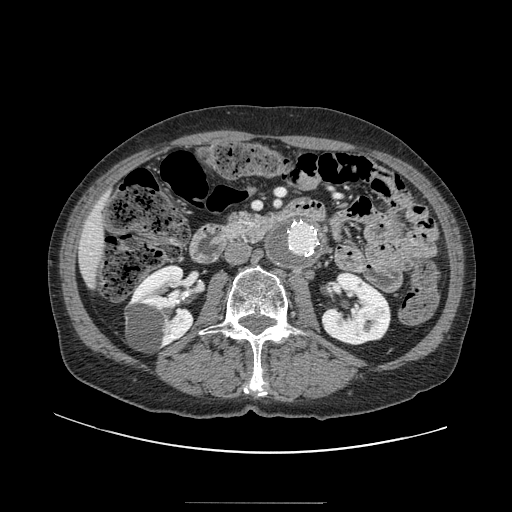
CT slice

The pancreas is located at rect(223, 212, 261, 240).